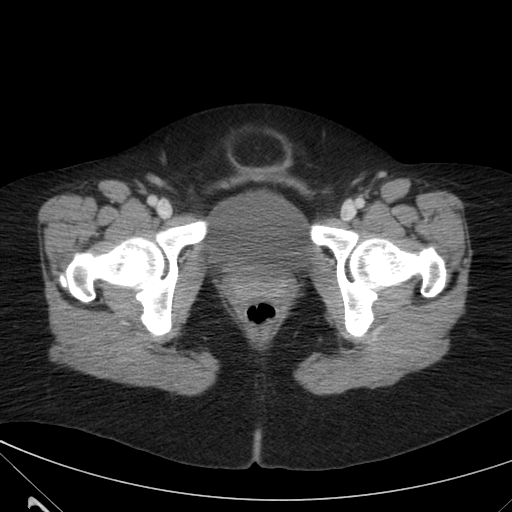 CT

The urinary bladder appears at x1=199, y1=193, x2=310, y2=273.